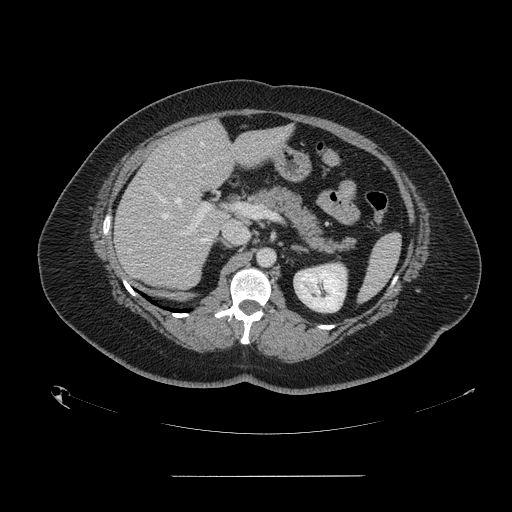 CT image
<segmentation>
  <spleen>(x1=360, y1=235, x2=400, y2=300)</spleen>
</segmentation>